512x512 px | CT
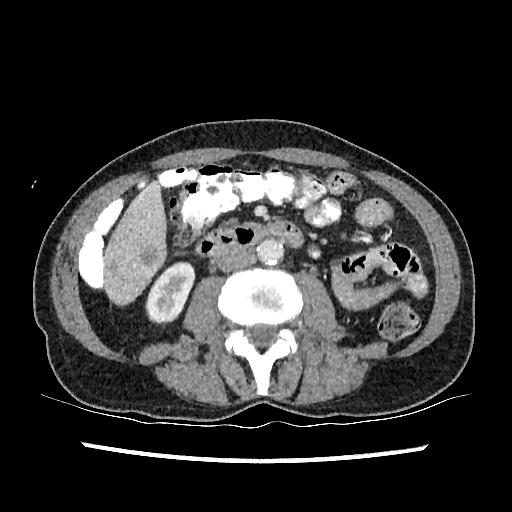
{"focal_liver_lesion": ["<box>139,244,158,265</box>"], "liver": ["<box>104,180,165,303</box>"], "kidney": ["<box>147,263,194,321</box>"]}